Slice 38 of 95 | 512x512 px | CT image

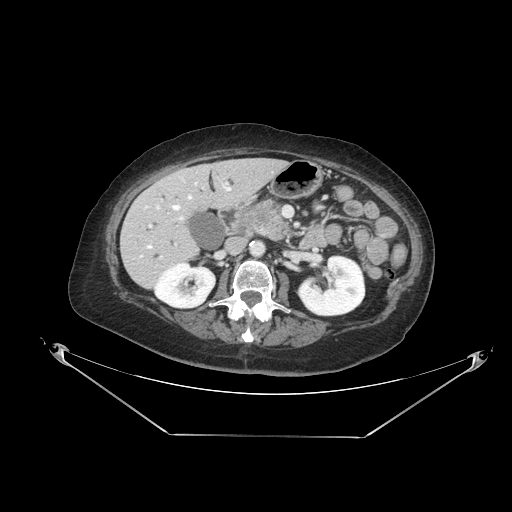

Pancreas = bbox=[247, 201, 285, 239].
Pancreatic tumor = bbox=[249, 204, 270, 223].